CT image. Slice index 66. Abdomen.

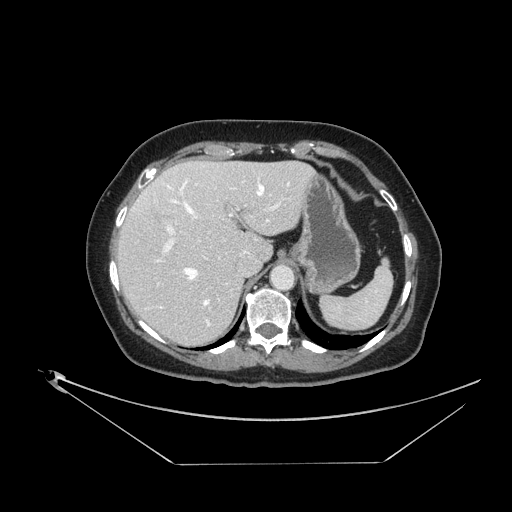 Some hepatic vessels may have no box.
Annotated regions:
* liver tumor: [148, 202, 164, 217]
* hepatic vessel: [230, 214, 231, 215], [167, 195, 197, 218], [183, 267, 197, 280], [135, 196, 145, 209], [163, 224, 174, 253], [202, 299, 209, 306], [238, 249, 250, 256], [181, 185, 183, 191], [257, 183, 263, 194]